512x512; Slice 26/44; Liver; Computed tomography; Image width 477 mm

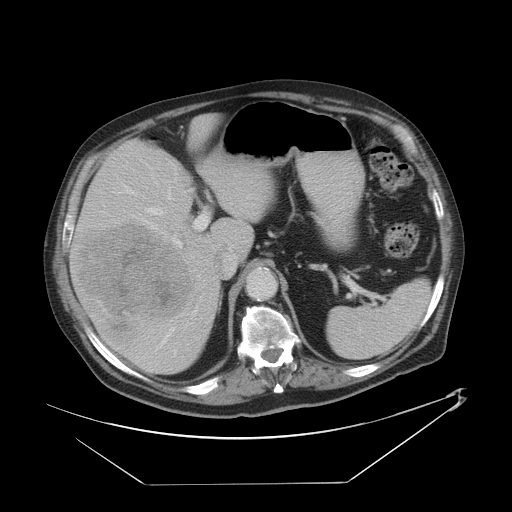

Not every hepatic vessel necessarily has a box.
10 hepatic vessel regions are bounded by l=102, t=211, r=104, b=214; l=187, t=345, r=187, b=349; l=194, t=213, r=207, b=228; l=167, t=187, r=172, b=199; l=125, t=186, r=136, b=195; l=147, t=208, r=162, b=215; l=173, t=349, r=176, b=355; l=172, t=235, r=182, b=246; l=160, t=328, r=174, b=346; l=198, t=275, r=200, b=277. The liver tumor is bounded by l=73, t=222, r=193, b=341.